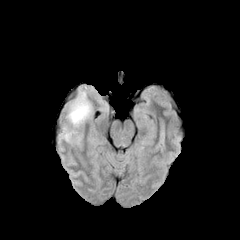
FLAIR MR image.
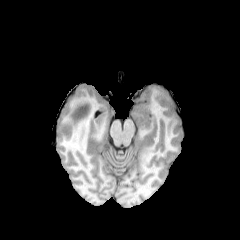
T1-weighted MR image.
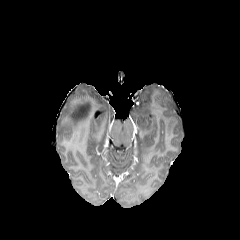
Same slice, post-contrast T1-weighted MR.
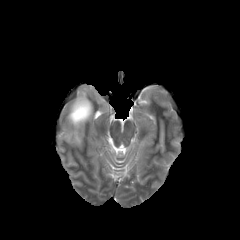
T2-weighted magnetic resonance.
Non-enhancing tumor core: x1=72 y1=98 x2=91 y2=139.
Edema: x1=60 y1=102 x2=83 y2=145, x1=74 y1=88 x2=93 y2=129.